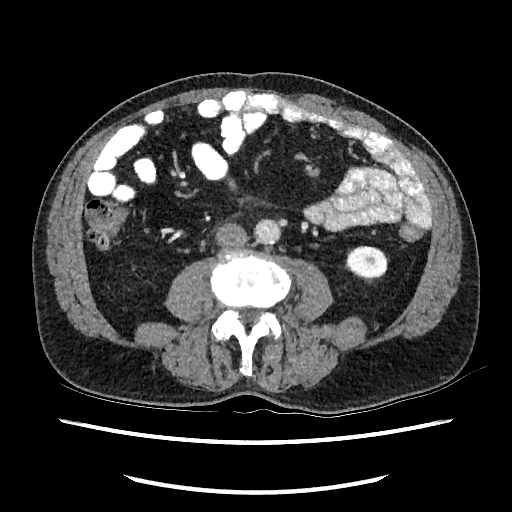
CT, Abdomen
<segmentation>
  <kidney>(x1=346, y1=246, x2=386, y2=278)</kidney>
</segmentation>